Computed tomography | 512x512 px

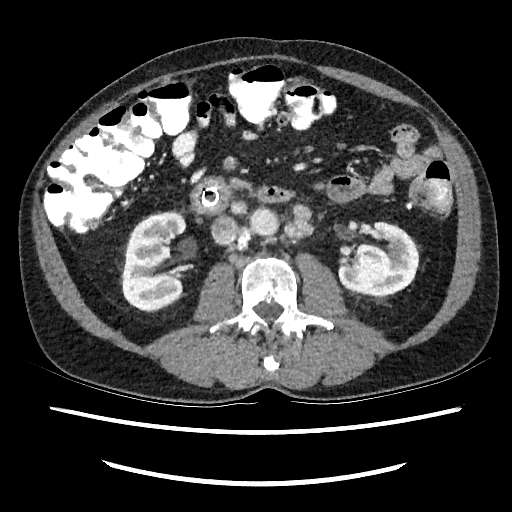

Segmented structures:
- kidney: 123:213:185:310, 339:223:417:295